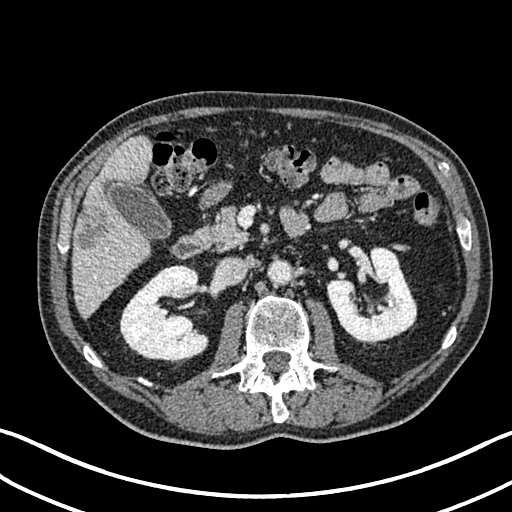
CT image
2 kidney regions appear at 328,247,415,341; 121,266,207,359. The hepatic lesion is at 77,204,109,249. The liver is bounded by 73,137,151,316.